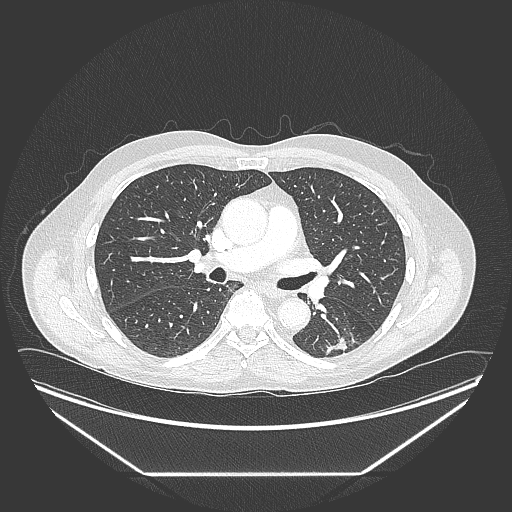 Lung, Computed tomography

The lung tumor lies within box=[325, 324, 363, 356].